Slice index 16, CT slice

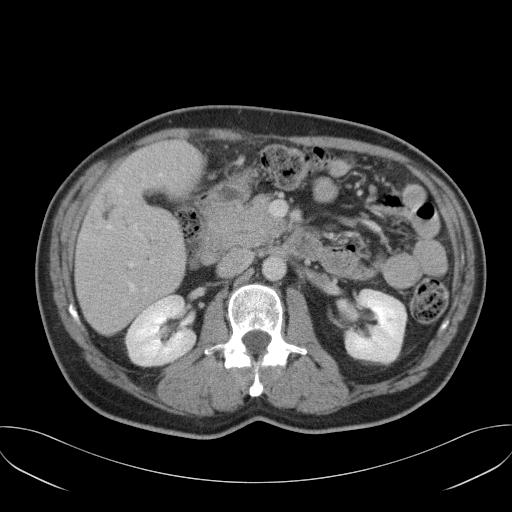 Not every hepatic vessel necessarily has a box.
hepatic_vessel:
  - bbox=[150, 259, 153, 261]